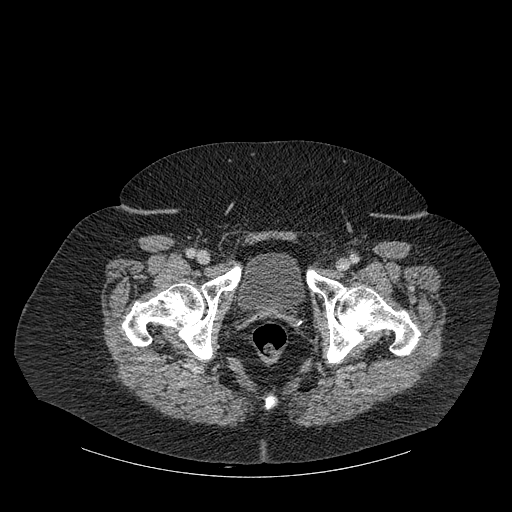

CT slice; 512x512 px
<segmentation>
  <bone>left=265, top=396, right=274, bottom=408; left=122, top=266, right=240, bottom=360; left=306, top=270, right=420, bottom=362</bone>
  <urinary_bladder>left=235, top=252, right=305, bottom=321</urinary_bladder>
</segmentation>